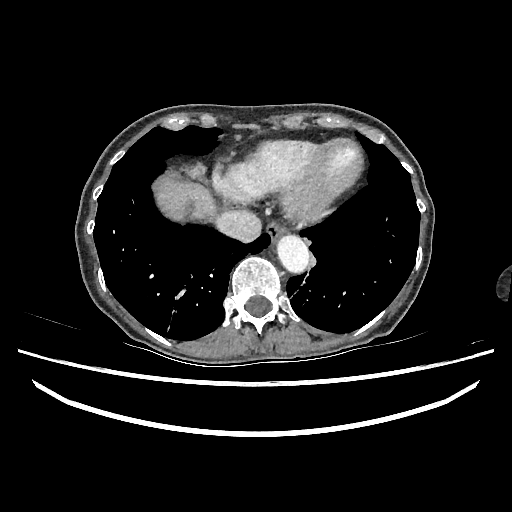

CT scan slice. The liver appears at (left=154, top=177, right=214, bottom=220).